FLAIR magnetic resonance.
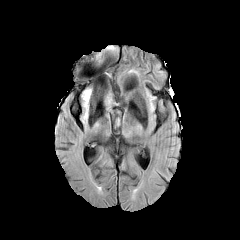
T1-weighted MR image.
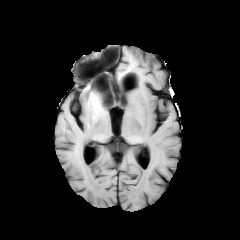
Post-contrast T1-weighted MRI.
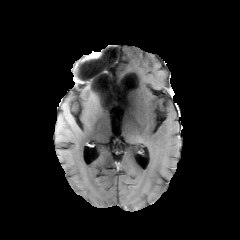
T2-weighted MRI.
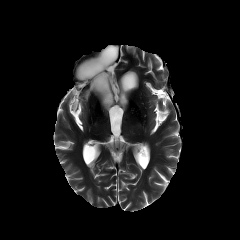
Brain.
{
  "edema": [
    "83:92:89:104"
  ]
}